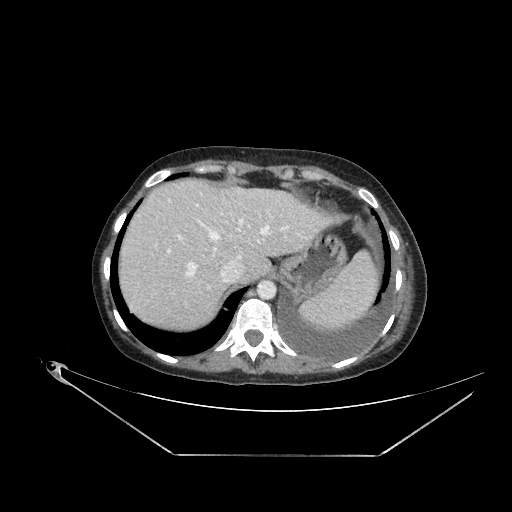

CT slice

<segmentation>
  <liver>x1=125, y1=181, x2=329, y2=324</liver>
</segmentation>